Image width 408 mm; CT slice; Abdomen

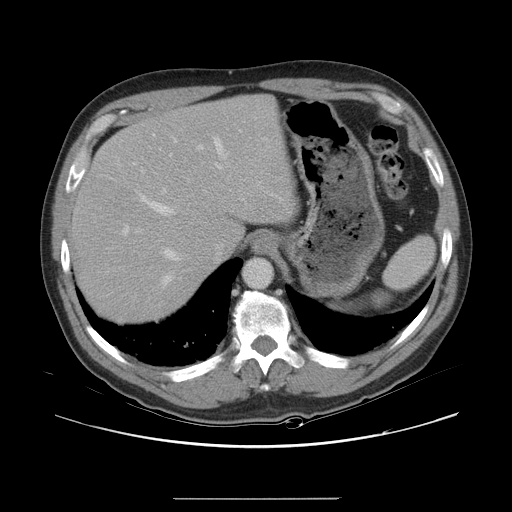
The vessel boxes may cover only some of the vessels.
14 hepatic vessel regions are located at 215:163:221:168, 257:182:260:185, 173:138:176:141, 139:194:174:215, 133:162:136:164, 141:168:144:173, 170:154:172:155, 197:146:202:149, 161:190:165:194, 161:275:171:285, 163:248:178:260, 122:226:128:235, 187:179:189:181, 214:136:228:158.